Field of view 381x381 mm, CT, Image size 512x512

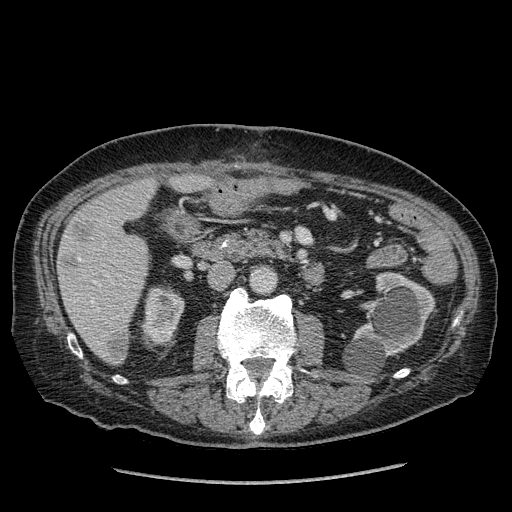 * liver: (left=58, top=178, right=155, bottom=364), (left=170, top=174, right=213, bottom=193)
* hepatic lesion: (left=73, top=221, right=89, bottom=238), (left=60, top=253, right=77, bottom=265), (left=108, top=333, right=127, bottom=360)
* kidney: (left=353, top=272, right=434, bottom=355), (left=144, top=289, right=183, bottom=342)